Abdomen | CT slice

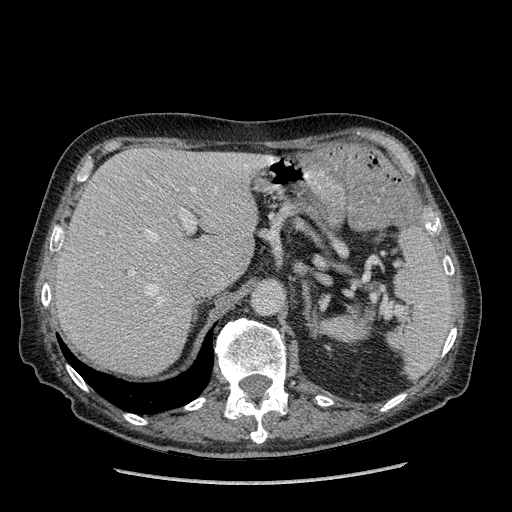 Annotated regions:
* liver: 56:149:260:376